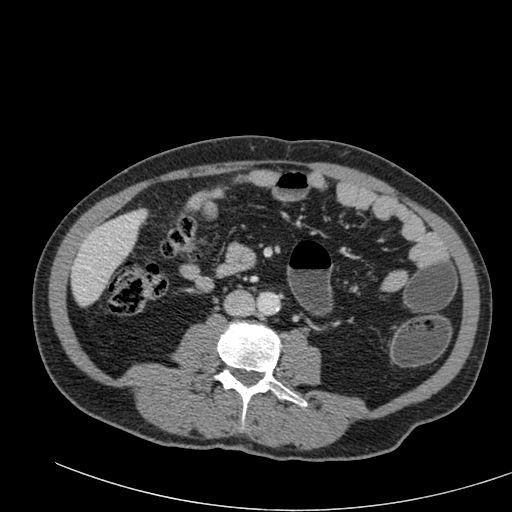 CT image
The liver lies within l=71, t=209, r=146, b=305.